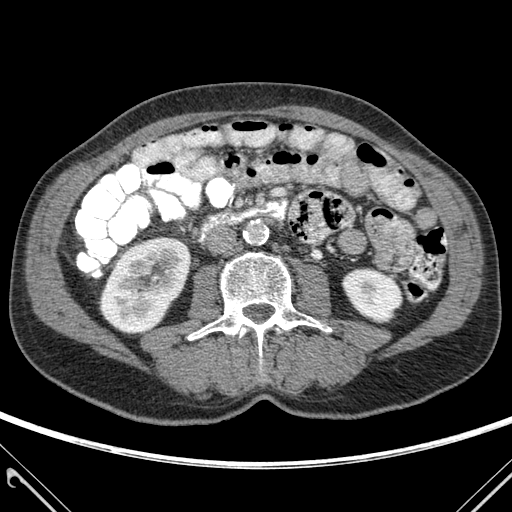 CT image; Abdomen
Segmented structures:
- kidney: 101 238 187 332, 343 270 400 320
- bone: 188 253 331 355